CT

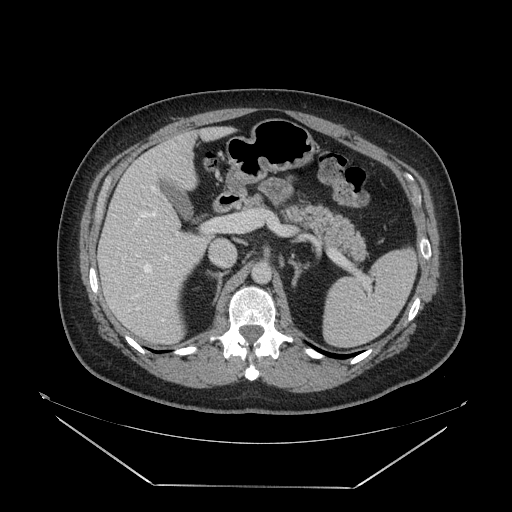 pancreas:
  - [284,207,364,260]
  - [246,197,260,208]